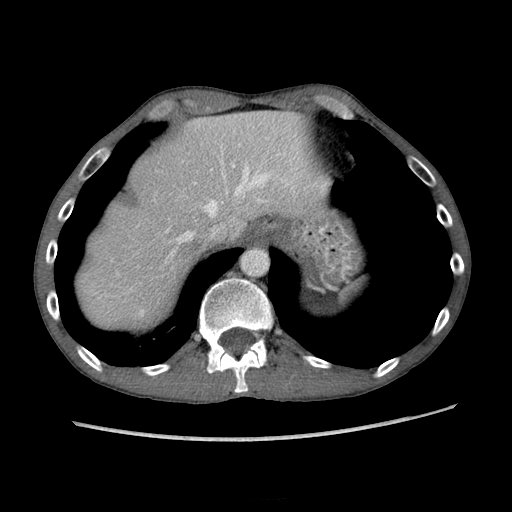
CT scan slice | 512x512 px
{
  "liver": [
    "76:109:334:329"
  ]
}